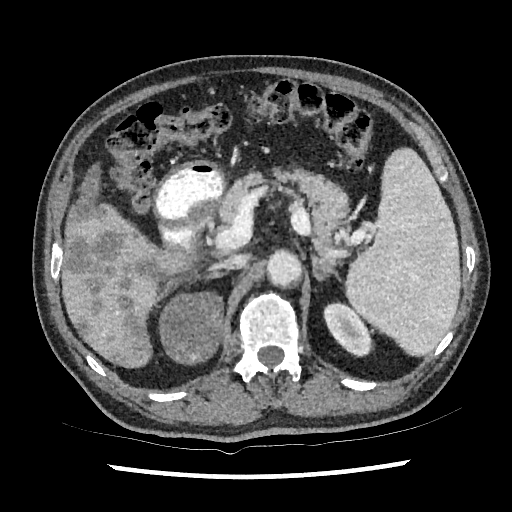 CT; 512x512
<segmentation>
  <focal_liver_lesion>{"x1": 64, "y1": 229, "x2": 127, "y2": 295}, {"x1": 90, "y1": 298, "x2": 106, "y2": 314}, {"x1": 69, "y1": 165, "x2": 108, "y2": 220}, {"x1": 116, "y1": 256, "x2": 161, "y2": 291}, {"x1": 105, "y1": 295, "x2": 151, "y2": 365}, {"x1": 73, "y1": 315, "x2": 92, "y2": 336}</focal_liver_lesion>
  <kidney>{"x1": 324, "y1": 304, "x2": 370, "y2": 355}</kidney>
  <liver>{"x1": 129, "y1": 355, "x2": 150, "y2": 366}, {"x1": 62, "y1": 162, "x2": 193, "y2": 359}</liver>
</segmentation>